Slice 194/424; CT scan slice

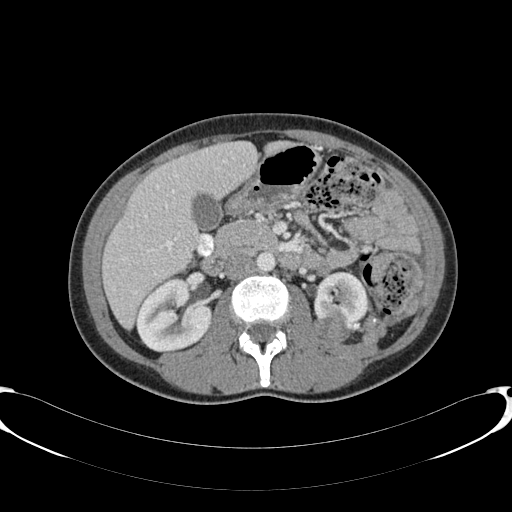
<segmentation>
  <liver>bbox(265, 142, 296, 155); bbox(103, 142, 256, 327)</liver>
  <kidney>bbox(323, 327, 343, 342); bbox(314, 273, 366, 337); bbox(137, 280, 210, 351)</kidney>
</segmentation>